Liver. CT image. 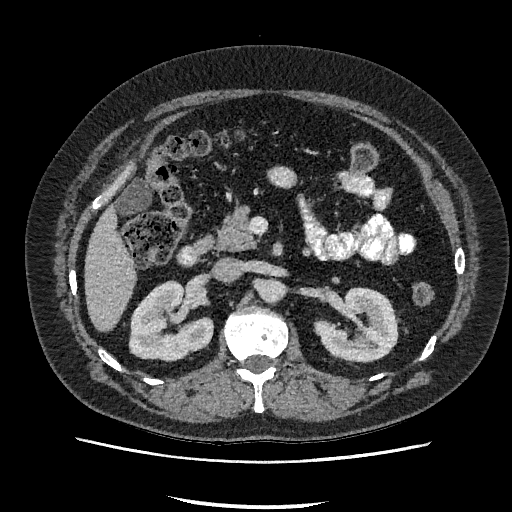
The liver is bounded by rect(84, 205, 136, 330). 2 kidney regions are located at rect(317, 288, 397, 360); rect(130, 283, 212, 359).